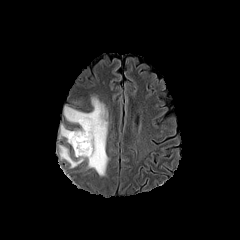
FLAIR MR image.
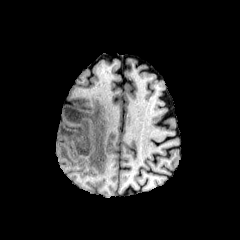
T1-weighted MR.
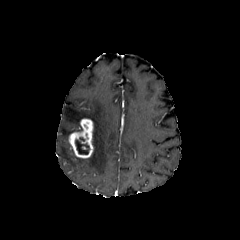
Post-contrast T1-weighted MR image of the same slice.
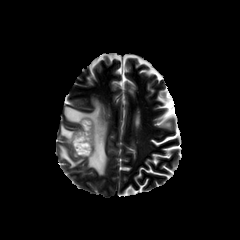
T2-weighted magnetic resonance of the same slice.
Image size 240x240 | Head
Non-enhancing tumor core = (left=75, top=140, right=90, bottom=154).
Enhancing tumor = (left=67, top=118, right=94, bottom=158).
Edema = (left=59, top=146, right=83, bottom=168), (left=59, top=124, right=73, bottom=139), (left=64, top=97, right=108, bottom=176).